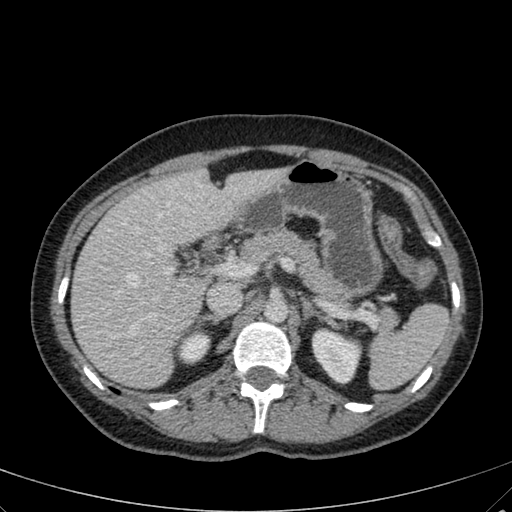
512x512 px, CT scan slice
Liver at bbox(71, 168, 288, 386).
Kidney at bbox(313, 331, 358, 382); bbox(181, 335, 207, 360).